Slice 12/67 | 512x512 px | CT 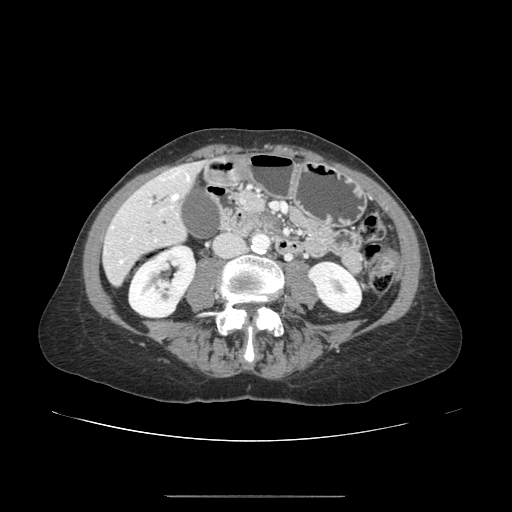
Pancreas — rect(262, 215, 280, 228).
Pancreatic tumor — rect(250, 209, 272, 225).